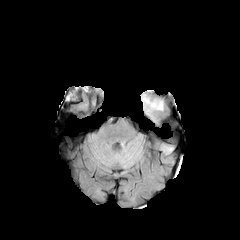
FLAIR MRI.
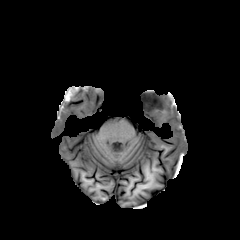
T1-weighted MR.
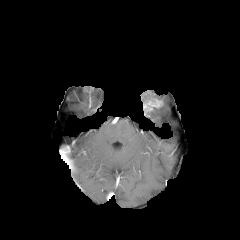
Same slice, post-contrast T1-weighted magnetic resonance.
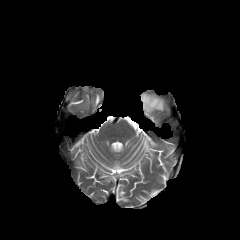
T2-weighted MR image.
Head. 240x240 px.
enhancing_tumor:
  - (141,94,163,115)